FLAIR magnetic resonance.
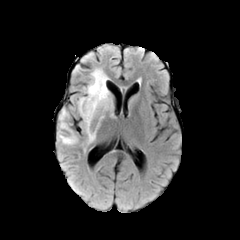
T1-weighted MRI.
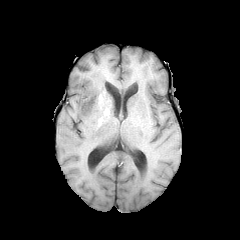
Post-contrast T1-weighted MR image.
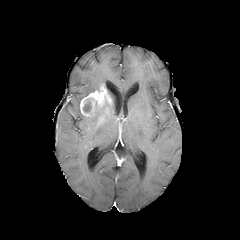
T2-weighted MRI.
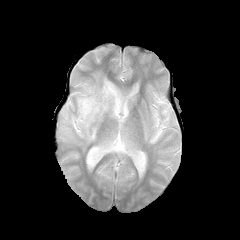
240x240.
- enhancing tumor: [80,84,111,116]
- non-enhancing tumor core: [83,103,96,118]
- edema: [81,97,113,144], [57,109,80,146], [76,68,108,117]